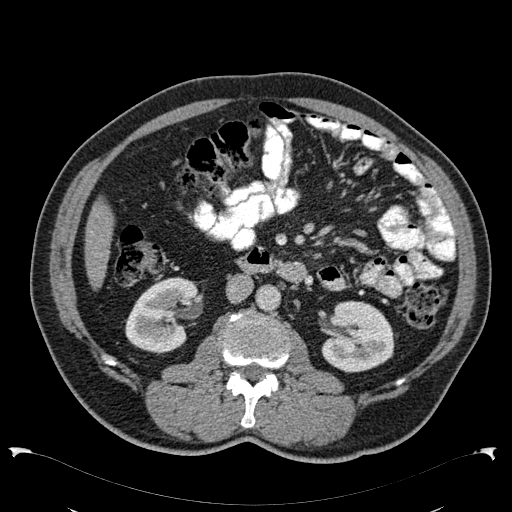 Abdomen. CT slice. {
  "liver": [
    "(85,196,114,289)"
  ],
  "kidney": [
    "(322,301,393,372)",
    "(125,277,199,352)"
  ]
}